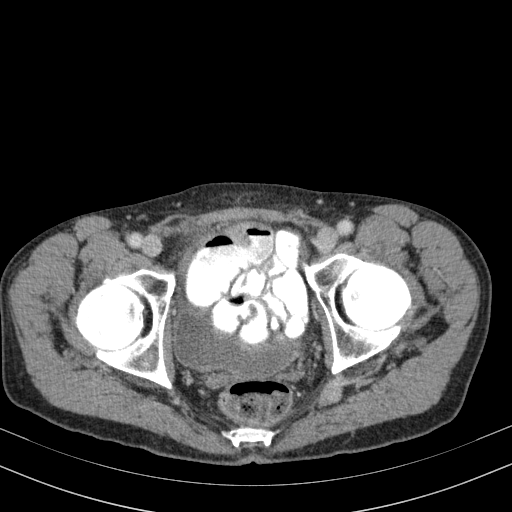 CT scan slice | Pelvis
urinary_bladder:
  - 170:296:294:375